Image size 512x512. Slice index 99. CT slice.

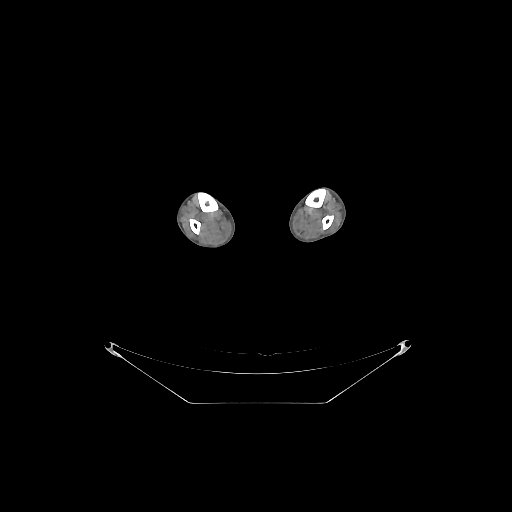
bone: <box>322,215,333,229</box>, <box>198,192,217,212</box>, <box>305,189,325,208</box>, <box>189,219,200,234</box>